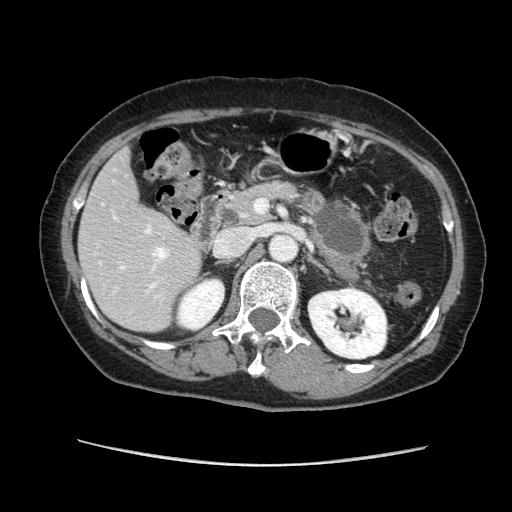 512x512; CT slice
pancreatic tumor: [313, 203, 364, 258] | pancreas: [217, 179, 371, 285]